CT. Liver.
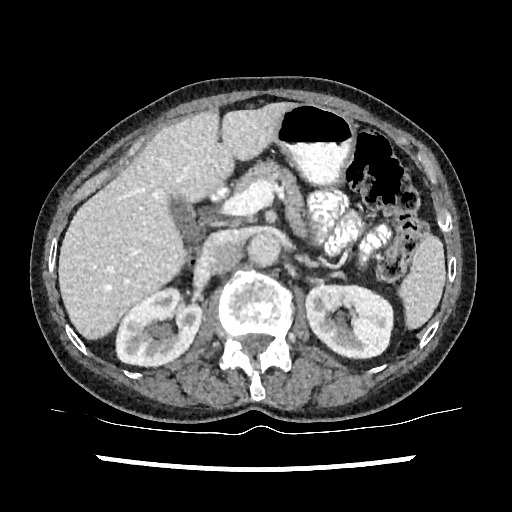
kidney:
  - left=306, top=286, right=392, bottom=357
  - left=117, top=291, right=201, bottom=365
liver:
  - left=61, top=103, right=297, bottom=338